FLAIR MR image.
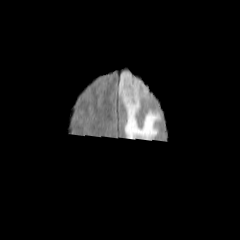
T1-weighted MR image.
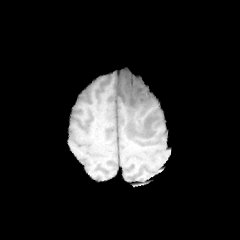
Post-contrast T1-weighted MR image.
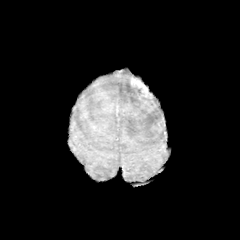
T2-weighted magnetic resonance.
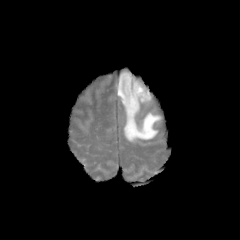
Head | Image size 240x240
The enhancing tumor appears at (129, 77, 147, 93). The edema lies within (117, 71, 163, 143).